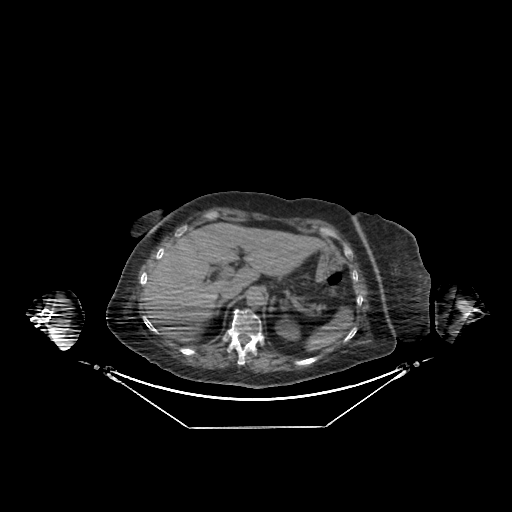 CT

Liver — [x1=142, y1=220, x2=324, y2=345].
Kidney — [x1=275, y1=319, x2=299, y2=340].